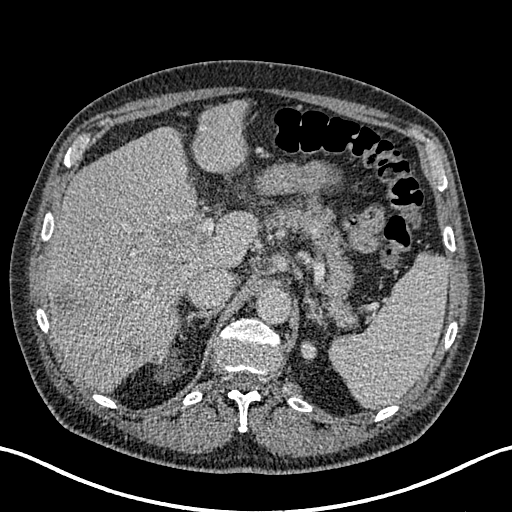
Image size 512x512; CT scan slice; Abdomen

The kidney appears at {"x1": 304, "y1": 344, "x2": 314, "y2": 357}. 3 liver lesion regions are located at {"x1": 146, "y1": 219, "x2": 195, "y2": 276}, {"x1": 53, "y1": 281, "x2": 91, "y2": 323}, {"x1": 127, "y1": 337, "x2": 156, "y2": 361}. 2 liver regions appear at {"x1": 190, "y1": 99, "x2": 249, "y2": 172}, {"x1": 46, "y1": 127, "x2": 257, "y2": 392}.